Slice 72/155. Brain.
FLAIR magnetic resonance.
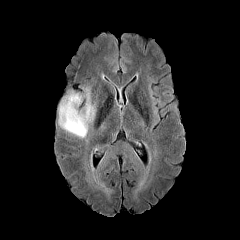
T1-weighted MR image.
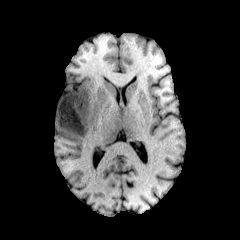
Post-contrast T1-weighted MR image.
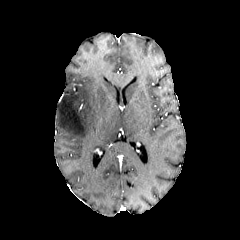
T2-weighted magnetic resonance.
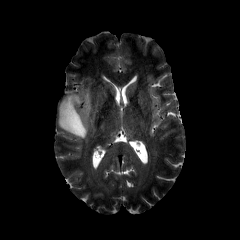
Edema — (left=57, top=87, right=94, bottom=139).